FLAIR MR image.
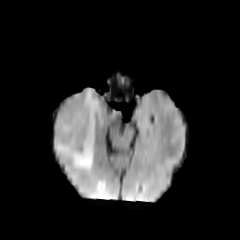
T1-weighted MR.
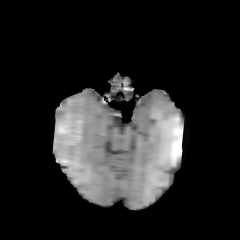
Post-contrast T1-weighted MRI.
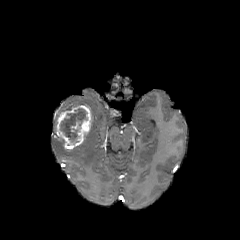
T2-weighted MR image.
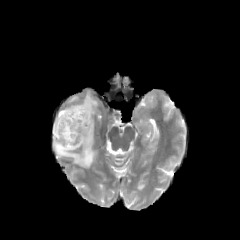
Brain, 240x240 px
non-enhancing_tumor_core:
  - box(59, 108, 88, 141)
edema:
  - box(53, 89, 100, 168)
enhancing_tumor:
  - box(54, 104, 92, 149)